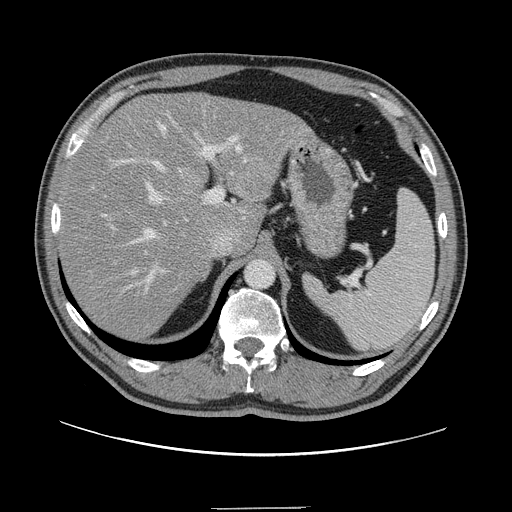 Liver. CT slice. Image size 512x512.

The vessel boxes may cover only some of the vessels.
The largest 15 hepatic vessel regions (of 17) appear at (x1=229, y1=135, x2=237, y2=143), (x1=112, y1=159, x2=135, y2=164), (x1=160, y1=124, x2=165, y2=133), (x1=147, y1=184, x2=161, y2=204), (x1=111, y1=226, x2=113, y2=228), (x1=125, y1=286, x2=130, y2=289), (x1=244, y1=159, x2=246, y2=162), (x1=133, y1=230, x2=155, y2=242), (x1=236, y1=145, x2=241, y2=151), (x1=180, y1=169, x2=181, y2=172), (x1=151, y1=160, x2=163, y2=170), (x1=204, y1=188, x2=223, y2=203), (x1=144, y1=269, x2=165, y2=292), (x1=195, y1=131, x2=227, y2=158), (x1=129, y1=270, x2=136, y2=274). The liver tumor is at (x1=232, y1=168, x2=273, y2=197).